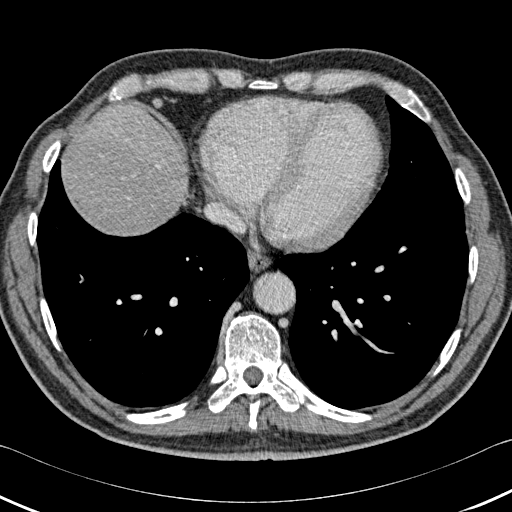

Computed tomography. Bone at bbox(249, 80, 277, 88); bbox(455, 168, 470, 203); bbox(43, 141, 60, 172); bbox(433, 329, 460, 375); bbox(28, 212, 37, 245); bbox(40, 299, 60, 350); bbox(248, 400, 259, 428); bbox(109, 83, 127, 100); bbox(208, 314, 371, 422); bbox(398, 90, 430, 121); bbox(126, 403, 187, 424); bbox(469, 246, 477, 282).
Liver at bbox(74, 110, 182, 234).
Lung at bbox(270, 94, 468, 409); bbox(36, 159, 250, 407).